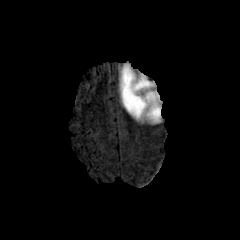
FLAIR magnetic resonance.
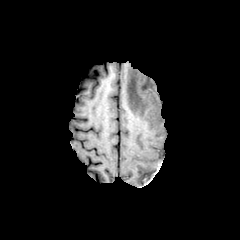
T1-weighted MR.
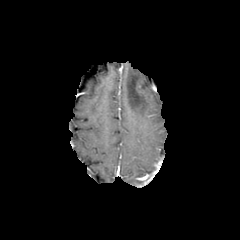
Post-contrast T1-weighted MR image of the same slice.
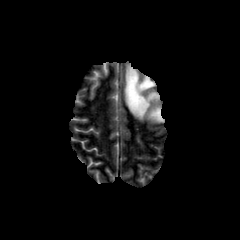
T2-weighted magnetic resonance.
240x240 px
<segmentation>
  <edema>(left=120, top=65, right=161, bottom=124)</edema>
</segmentation>